240x240, Image width 240 mm
FLAIR magnetic resonance.
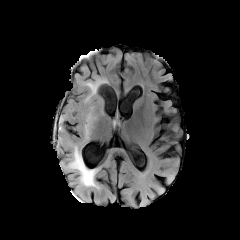
T1-weighted magnetic resonance.
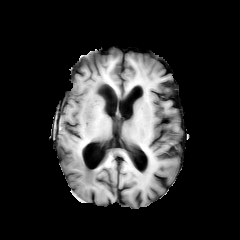
Post-contrast T1-weighted MR image.
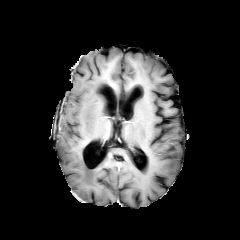
T2-weighted MR.
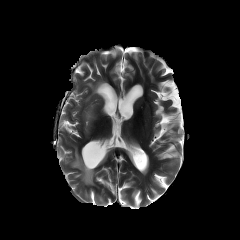
{"edema": ["rect(86, 79, 101, 93)", "rect(57, 116, 97, 187)"]}